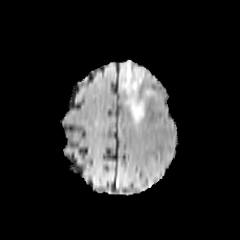
FLAIR MR.
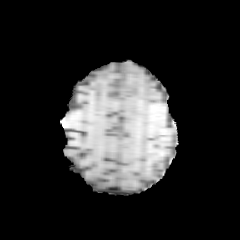
T1-weighted MRI.
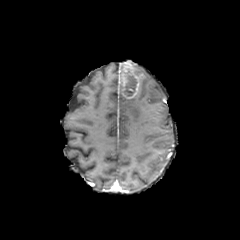
Post-contrast T1-weighted magnetic resonance.
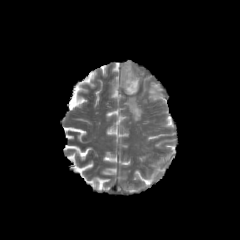
T2-weighted MR image of the same slice.
Head
Segmented structures:
• edema: left=127, top=90, right=144, bottom=122; left=135, top=65, right=142, bottom=83
• non-enhancing tumor core: left=120, top=75, right=137, bottom=96
• enhancing tumor: left=121, top=61, right=140, bottom=97